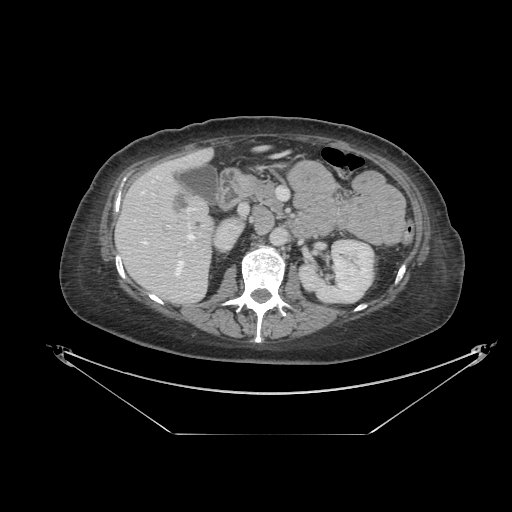

Image size 512x512 | CT image
Pancreas: bounding box [252, 181, 282, 214].